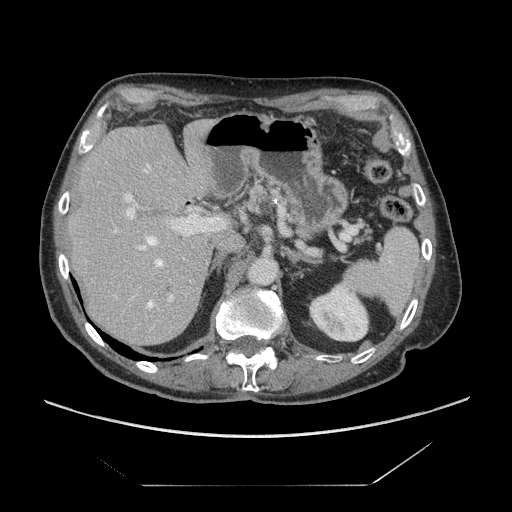 CT image | 512x512
Pancreas — [x1=240, y1=182, x2=274, y2=214].